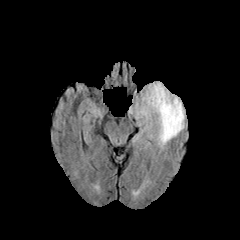
FLAIR MR image.
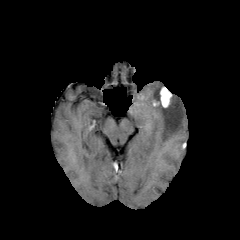
T1-weighted MR image.
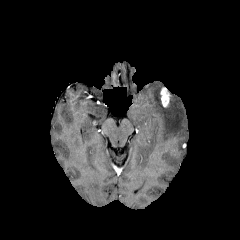
Post-contrast T1-weighted MR image.
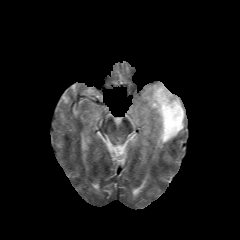
T2-weighted MR image.
240x240
The enhancing tumor lies within (left=159, top=87, right=170, bottom=106). The edema is at (left=130, top=81, right=185, bottom=148).